Brain
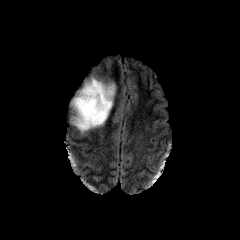
FLAIR magnetic resonance.
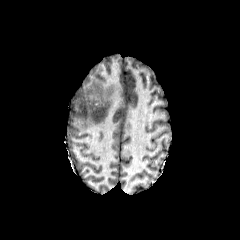
T1-weighted MR.
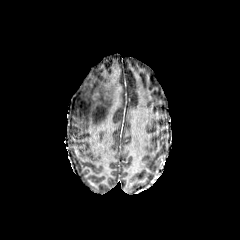
Same slice, post-contrast T1-weighted MR image.
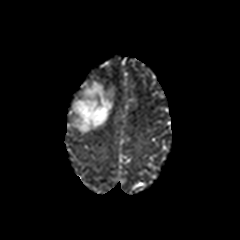
Same slice, T2-weighted magnetic resonance.
Segmented structures:
- edema: left=72, top=79, right=114, bottom=132